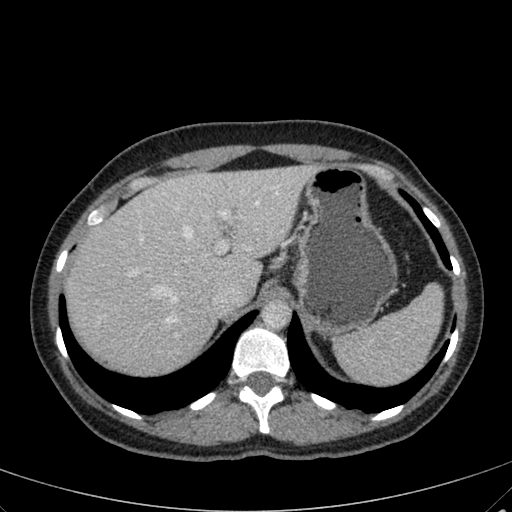

CT, Image size 512x512
liver: box(65, 164, 321, 373)